Image size 512x512; Abdomen; Image width 460 mm; Computed tomography 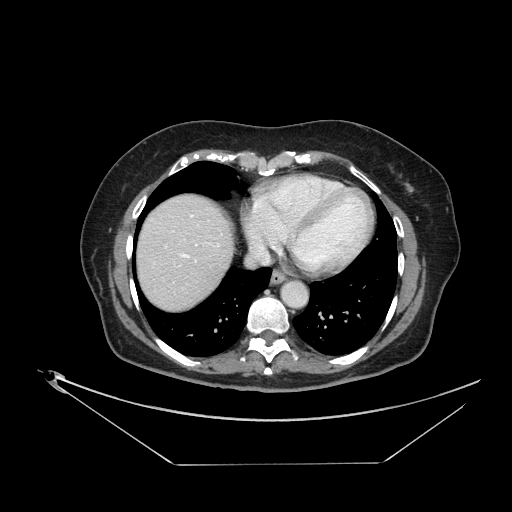

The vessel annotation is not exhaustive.
Hepatic vessel: <box>190,215,192,217</box>, <box>180,253,189,257</box>, <box>251,246,268,263</box>.